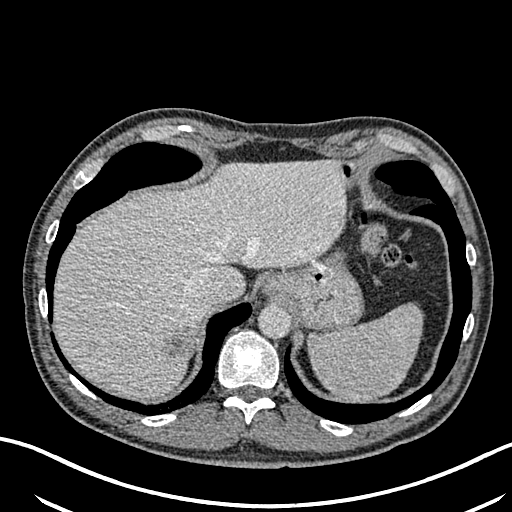
Abdomen. CT scan slice.
The liver lies within box(55, 160, 343, 396). The liver lesion is at box(164, 329, 188, 359).